FLAIR MRI.
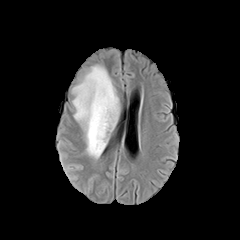
T1-weighted magnetic resonance.
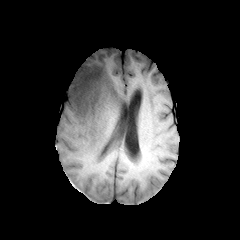
Post-contrast T1-weighted magnetic resonance.
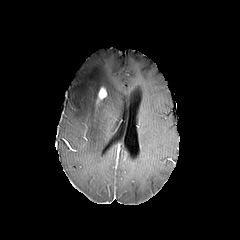
T2-weighted MR.
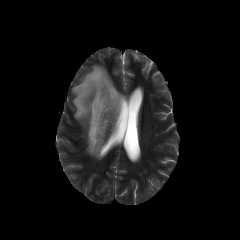
Brain
Segmented structures:
- enhancing tumor: x1=97, y1=87, x2=106, y2=102
- edema: x1=71, y1=64, x2=120, y2=158
- non-enhancing tumor core: x1=93, y1=72, x2=101, y2=85